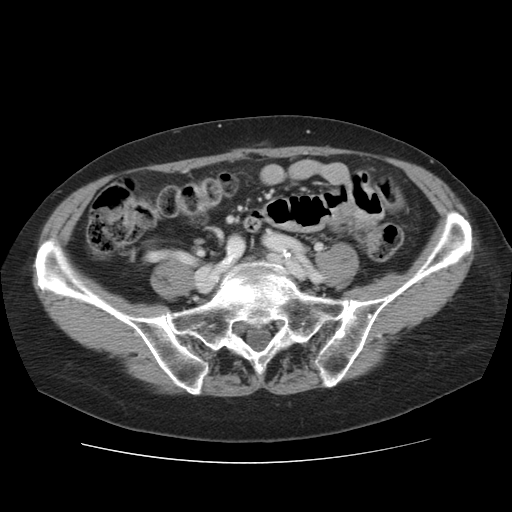 CT slice | 512x512
Bone: bounding box <box>36,206,471,394</box>.